FLAIR MR image.
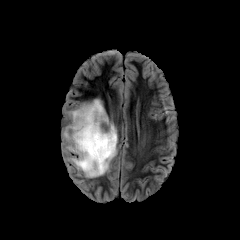
T1-weighted magnetic resonance.
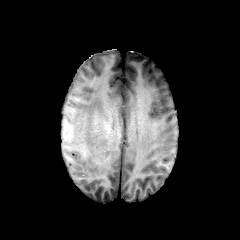
Post-contrast T1-weighted MRI.
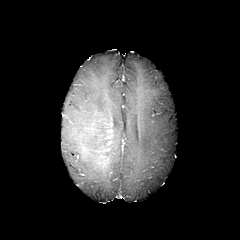
T2-weighted magnetic resonance.
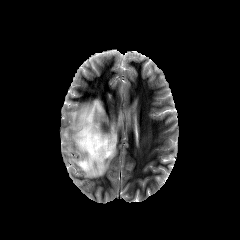
Head
Edema — (65, 99, 117, 177).
Non-enhancing tumor core — (83, 124, 93, 135).